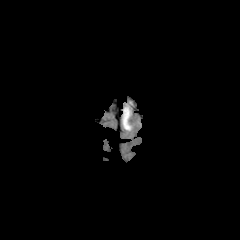
FLAIR MR image.
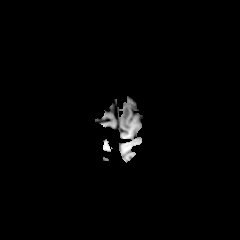
T1-weighted MR image.
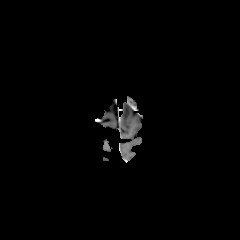
Same slice, post-contrast T1-weighted MR.
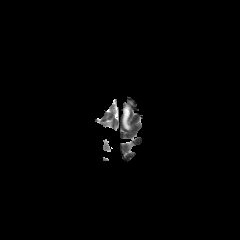
T2-weighted MR.
Head | 240x240
{"edema": ["rect(123, 106, 130, 130)"]}